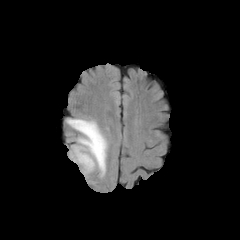
FLAIR MRI.
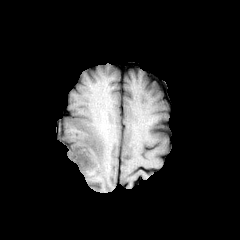
T1-weighted MRI.
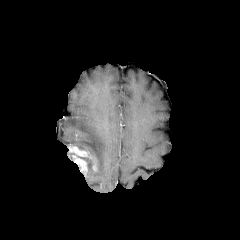
Post-contrast T1-weighted magnetic resonance.
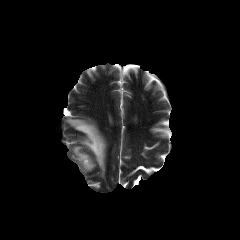
T2-weighted magnetic resonance of the same slice.
240x240.
The enhancing tumor is located at <box>69,145,91,174</box>. The non-enhancing tumor core lies within <box>82,158,92,170</box>. The edema is bounded by <box>67,119,106,173</box>.